240x240 | Brain | Slice index 69
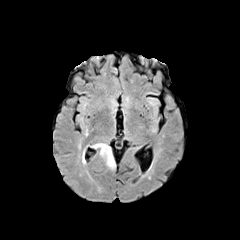
FLAIR MR image.
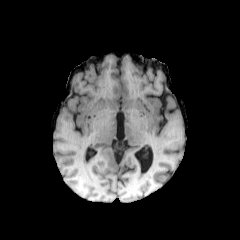
T1-weighted magnetic resonance.
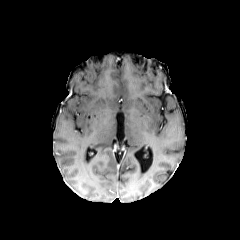
Same slice, post-contrast T1-weighted MR.
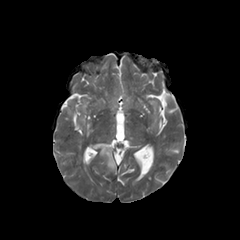
T2-weighted MR of the same slice.
Edema = 90, 143, 116, 170.